CT scan slice; 512x512 px; Slice index 34
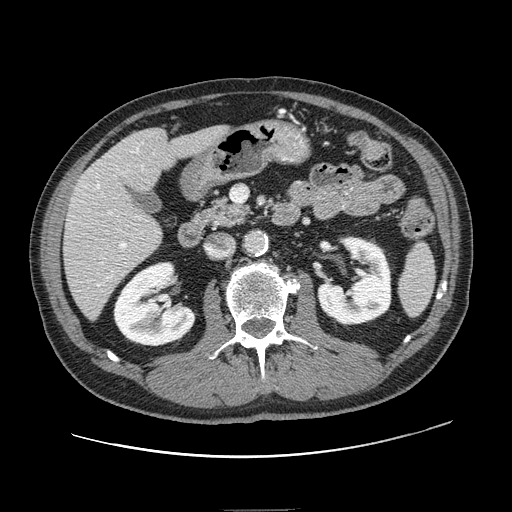
The pancreas lies within bbox(194, 196, 250, 229).